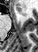

MRI | Medial temporal lobe
{
  "anterior_hippocampus": [
    "(x1=15, y1=7, x2=20, y2=11)"
  ]
}